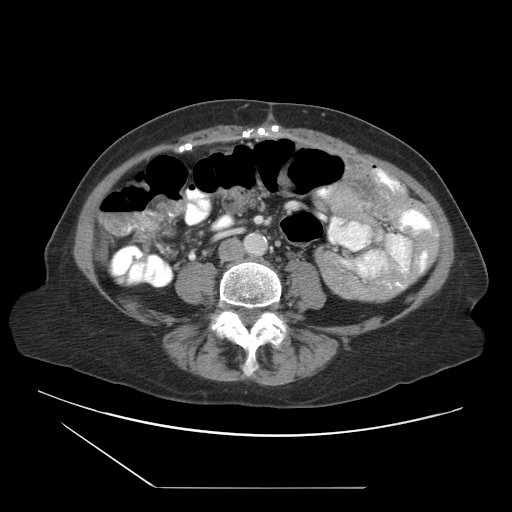

CT. colon tumor: (133,201,183,230)